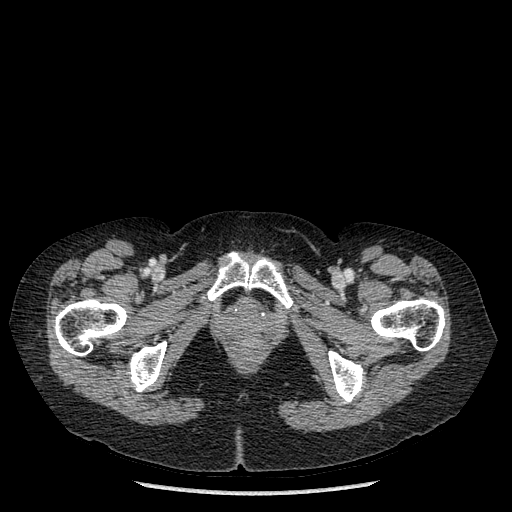 CT image

5 bone regions appear at 128:341:166:392, 371:298:445:351, 207:252:293:308, 328:351:364:403, 53:298:127:356.